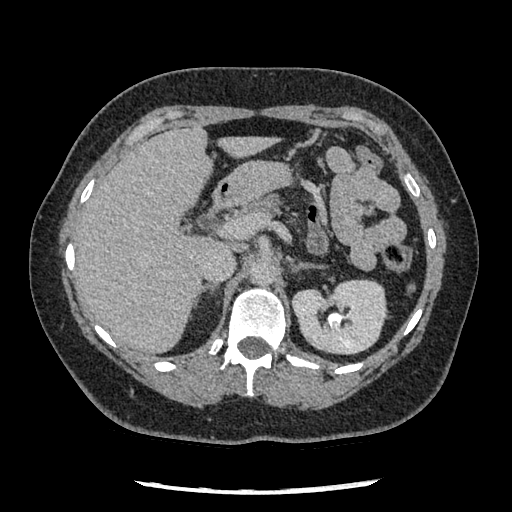

CT image, Abdomen
* pancreas: (left=242, top=194, right=284, bottom=216)